Slice 466 of 687. CT image. Field of view 700x700 mm.
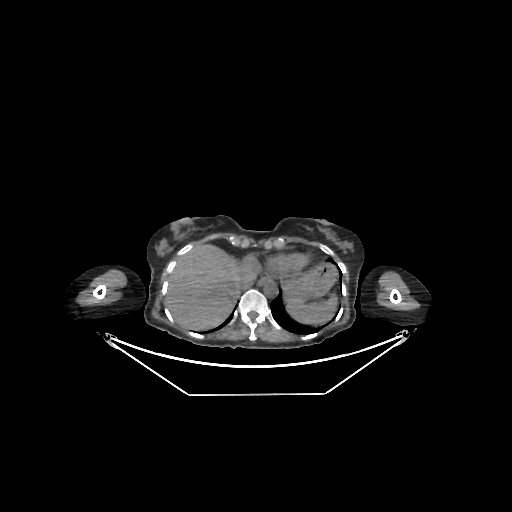

<segmentation>
  <liver><bbox>166, 245, 256, 330</bbox></liver>
</segmentation>